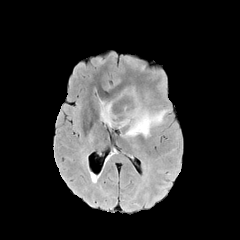
FLAIR MR image.
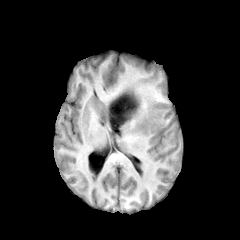
T1-weighted MR image of the same slice.
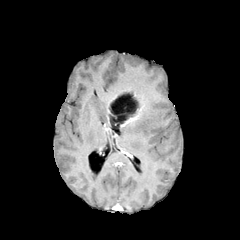
Same slice, post-contrast T1-weighted MR.
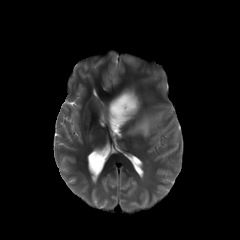
T2-weighted MR.
Brain, Image size 240x240
Enhancing tumor at [121,116,136,127].
Non-enhancing tumor core at [109,91,140,128].
Edema at [125,110,166,136], [100,101,110,126].